Image size 512x512; CT image; Slice index 182

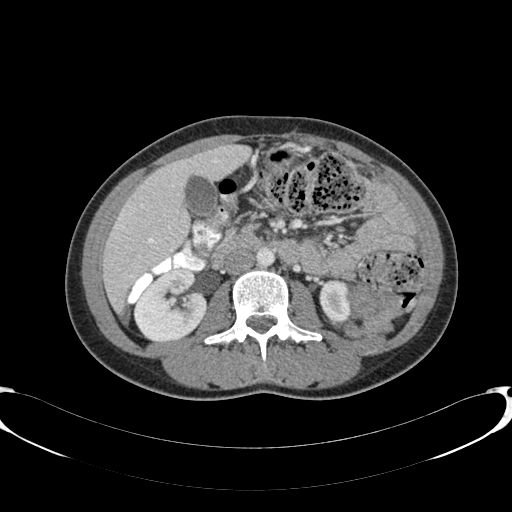 • kidney: (left=135, top=270, right=205, bottom=340), (left=320, top=282, right=349, bottom=322)
• liver: (left=103, top=144, right=250, bottom=312)